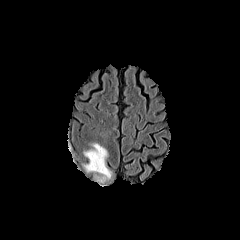
FLAIR magnetic resonance.
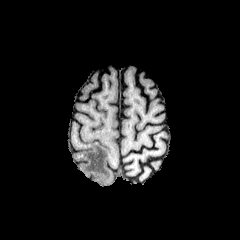
T1-weighted MR.
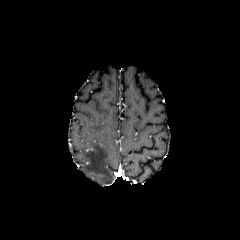
Post-contrast T1-weighted MR image of the same slice.
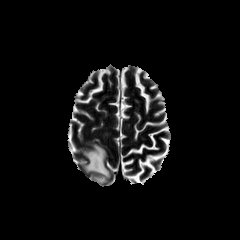
T2-weighted MR image of the same slice.
Edema — (83,144,111,183).